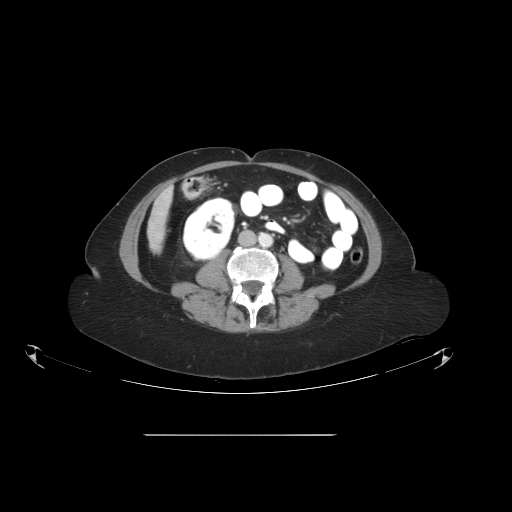
512x512; CT
<segmentation>
  <colon_tumor>[181,176,208,200]</colon_tumor>
</segmentation>